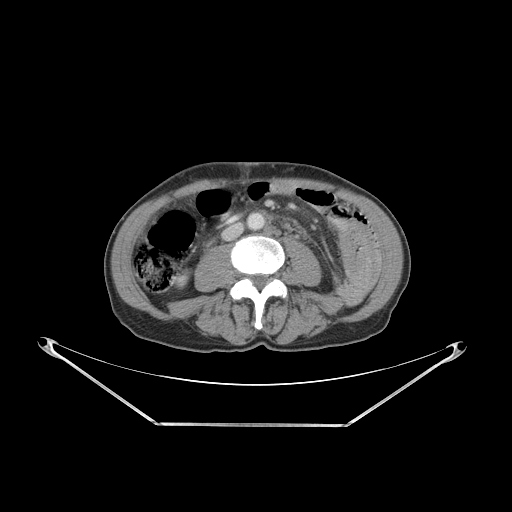 CT slice
Bone: bounding box (x1=231, y1=237, x2=286, y2=328).